Brain, Image size 240x240
FLAIR MR.
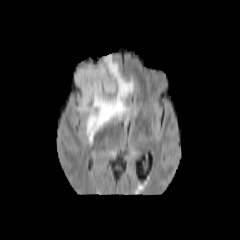
T1-weighted magnetic resonance.
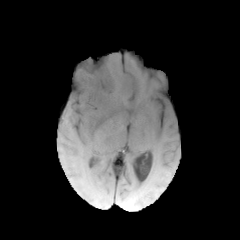
Post-contrast T1-weighted MR.
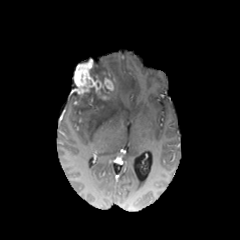
T2-weighted MR.
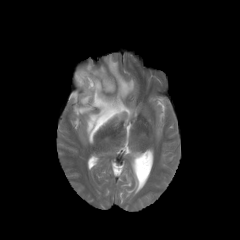
Annotated regions:
- enhancing tumor: <box>73,59,114,99</box>
- non-enhancing tumor core: <box>72,87,110,111</box>, <box>90,60,117,96</box>
- edema: <box>73,54,133,142</box>